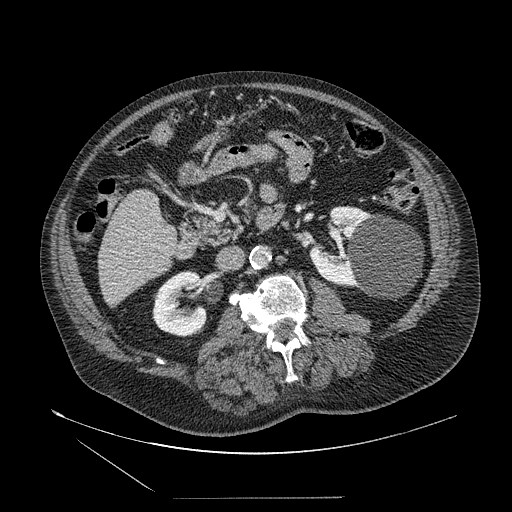
CT. Image size 512x512. Segmented structures:
• pancreas: [191,213,236,247]